512x512, CT slice, Field of view 485 mm wide, 2.50 mm slice spacing, Slice 33/83

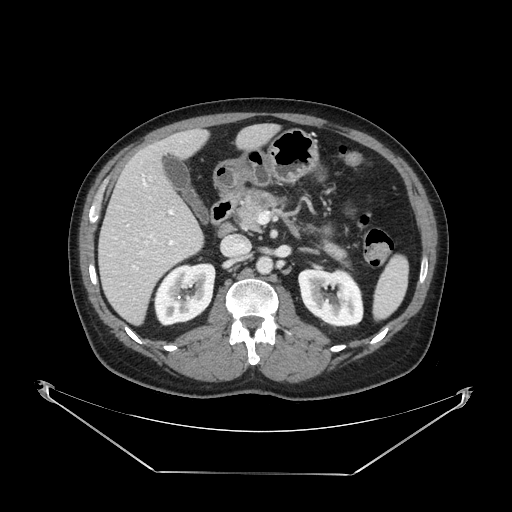
2 pancreas regions are bounded by <box>238,189,286,230</box>, <box>317,223,353,269</box>. The pancreatic tumor is bounded by <box>250,191,268,208</box>.